FLAIR MRI.
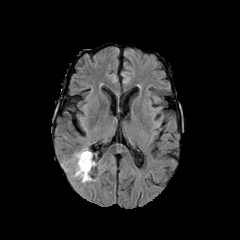
T1-weighted MR image.
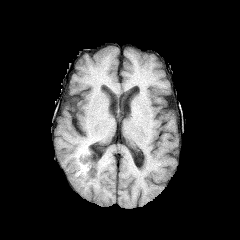
Post-contrast T1-weighted MR.
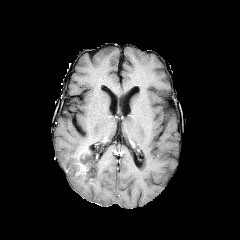
T2-weighted MR.
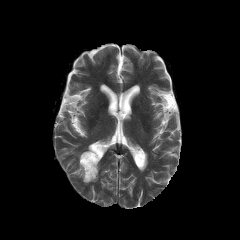
240x240 px
{"enhancing_tumor": ["77, 160, 88, 177"], "non-enhancing_tumor_core": ["76, 148, 96, 180"], "edema": ["68, 152, 95, 183"]}